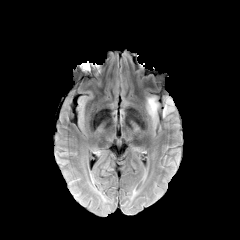
FLAIR magnetic resonance.
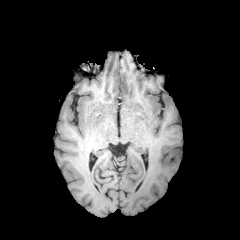
T1-weighted MR.
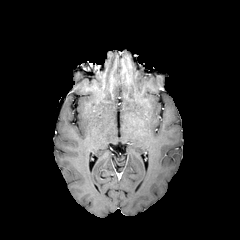
Same slice, post-contrast T1-weighted MR.
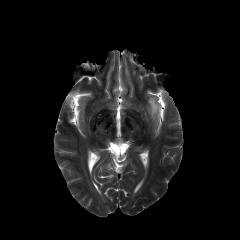
T2-weighted MR of the same slice.
Head
<segmentation>
  <edema>{"x1": 147, "y1": 97, "x2": 160, "y2": 121}, {"x1": 162, "y1": 97, "x2": 174, "y2": 116}</edema>
</segmentation>